Abdomen; Computed tomography; Image size 512x512 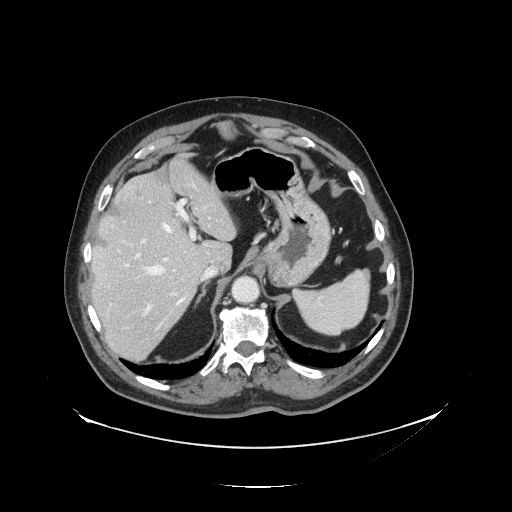 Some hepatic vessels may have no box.
Annotated regions:
- hepatic vessel (most prominent 15 of 18): rect(163, 224, 172, 232); rect(129, 244, 133, 245); rect(144, 266, 165, 275); rect(142, 240, 145, 242); rect(203, 269, 210, 280); rect(164, 258, 166, 261); rect(155, 326, 159, 331); rect(192, 184, 195, 188); rect(176, 298, 184, 306); rect(191, 228, 196, 240); rect(121, 241, 125, 242); rect(203, 242, 207, 245); rect(143, 303, 152, 316); rect(176, 200, 188, 220); rect(136, 254, 140, 258)
- liver tumor: rect(156, 164, 169, 182)